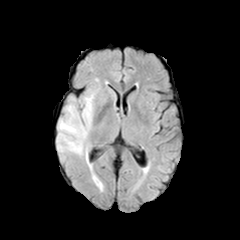
FLAIR magnetic resonance.
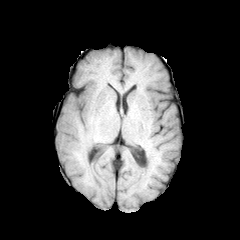
T1-weighted magnetic resonance of the same slice.
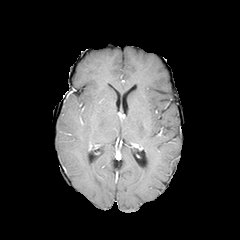
Post-contrast T1-weighted MRI.
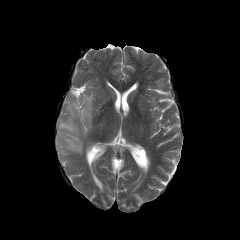
Same slice, T2-weighted MR image.
Image size 240x240
<segmentation>
  <edema>box=[56, 88, 96, 161]</edema>
</segmentation>